Computed tomography; Pelvis 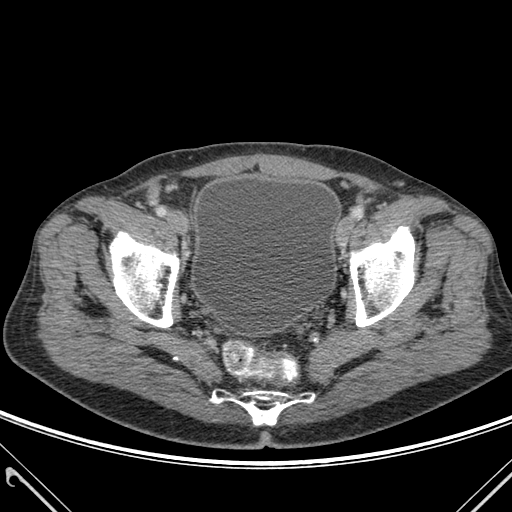
The urinary bladder is bounded by box=[194, 178, 338, 322]. 3 bone regions are bounded by box=[211, 391, 314, 424]; box=[350, 226, 414, 326]; box=[110, 232, 178, 327].